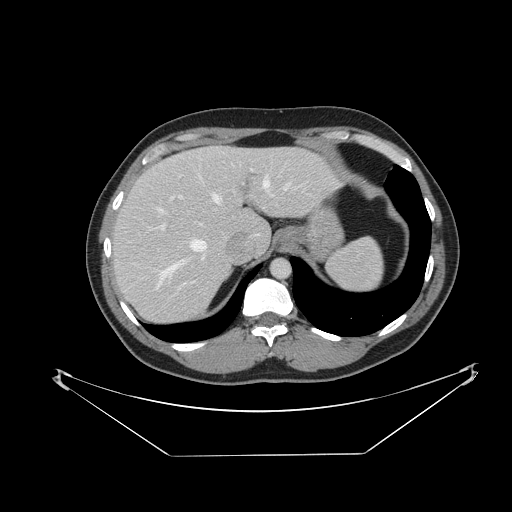

512x512 px; CT image
The spleen is located at 327, 239, 382, 292.